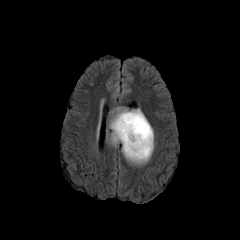
FLAIR MR.
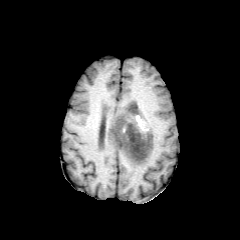
T1-weighted magnetic resonance of the same slice.
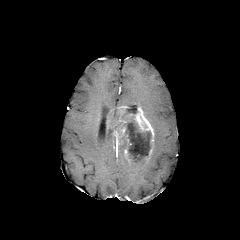
Same slice, post-contrast T1-weighted magnetic resonance.
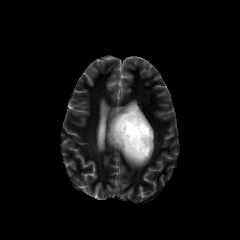
T2-weighted MR of the same slice.
240x240 | Head
{
  "edema": [
    "121,131,154,166"
  ],
  "enhancing_tumor": [
    "113,125,125,148",
    "134,108,153,144",
    "107,106,128,128"
  ],
  "non-enhancing_tumor_core": [
    "107,107,152,160",
    "109,108,119,125"
  ]
}